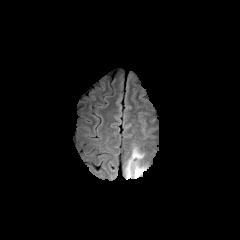
FLAIR magnetic resonance.
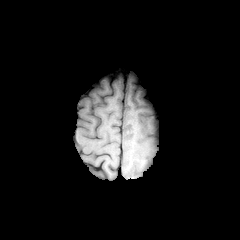
Same slice, T1-weighted MR.
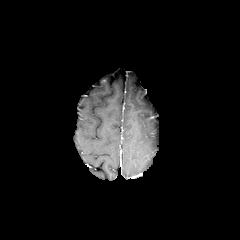
Post-contrast T1-weighted MRI of the same slice.
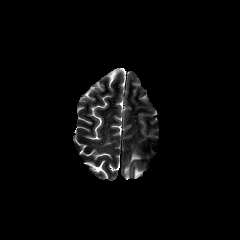
T2-weighted magnetic resonance of the same slice.
Brain
The edema lies within l=124, t=154, r=144, b=179.